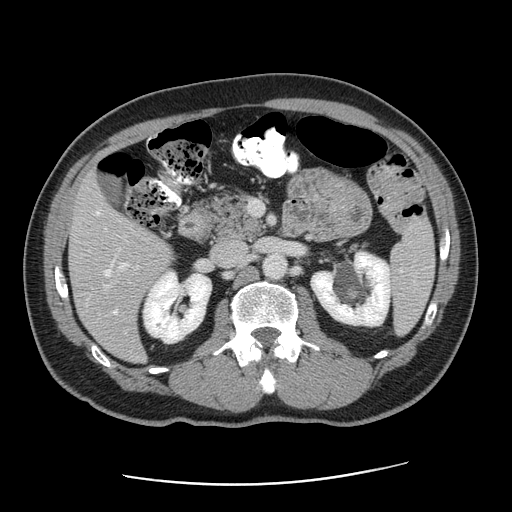
Computed tomography | Abdomen

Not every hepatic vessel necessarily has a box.
hepatic_vessel:
  - (x1=119, y1=263, x2=126, y2=269)
  - (x1=96, y1=211, x2=98, y2=213)
  - (x1=106, y1=269, x2=110, y2=275)
  - (x1=114, y1=310, x2=116, y2=313)
  - (x1=106, y1=285, x2=110, y2=287)